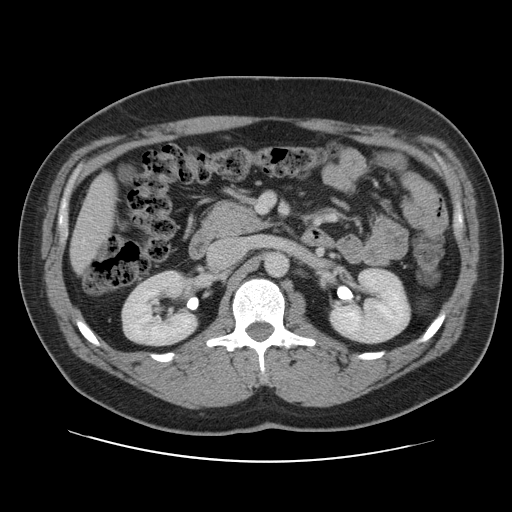

CT scan slice; Liver
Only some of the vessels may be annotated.
hepatic vessel: left=83, top=254, right=92, bottom=261; left=83, top=238, right=84, bottom=242; left=93, top=176, right=104, bottom=187; left=81, top=213, right=82, bottom=215; left=73, top=261, right=81, bottom=270; left=89, top=202, right=90, bottom=204; left=102, top=235, right=104, bottom=238